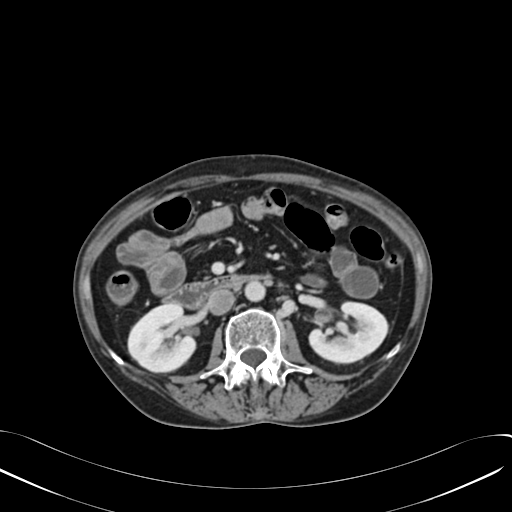

CT image, Abdomen
- kidney: [310, 303, 386, 361], [129, 304, 194, 371]